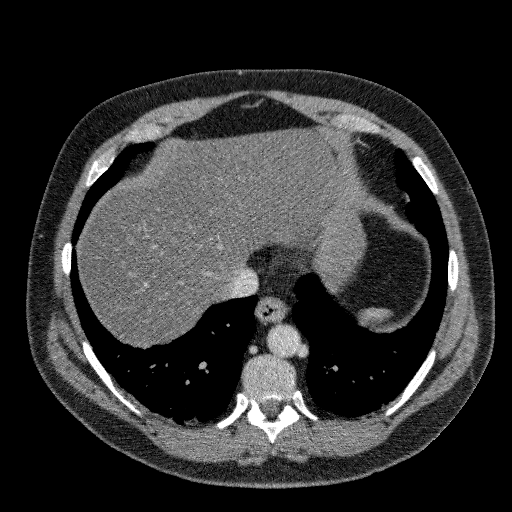 Abdomen; 512x512 px; Computed tomography
The liver is located at region(77, 129, 341, 345).